Slice index 71, Image size 240x240, Field of view 240 mm wide, 1.00 mm slice spacing
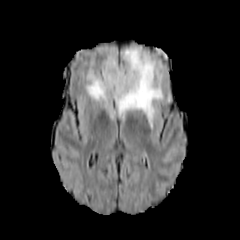
FLAIR MRI.
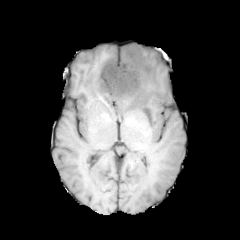
Same slice, T1-weighted MRI.
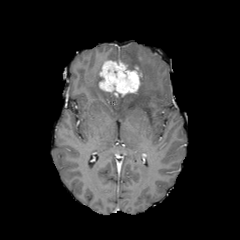
Post-contrast T1-weighted magnetic resonance.
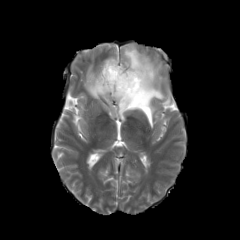
Same slice, T2-weighted MR.
{"edema": ["<box>85,49,164,127</box>"], "non-enhancing_tumor_core": ["<box>118,93,133,104</box>"], "enhancing_tumor": ["<box>99,61,141,97</box>"]}